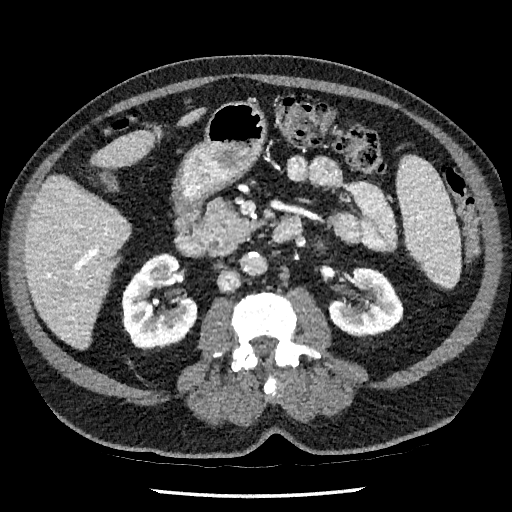

CT slice; Abdomen; 512x512 px

3 liver regions are located at 180,111,200,125; 92,131,153,167; 25,176,129,348. 2 kidney regions are bounded by 329,269,402,334; 122,254,196,346.